FLAIR MRI.
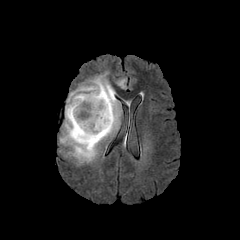
T1-weighted magnetic resonance.
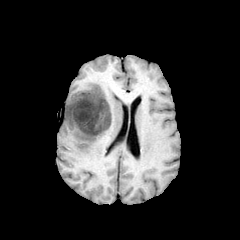
Post-contrast T1-weighted MR.
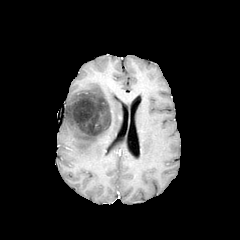
T2-weighted MR image.
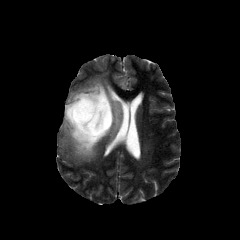
Head
Edema — (60, 75, 121, 161).
Non-enhancing tumor core — (66, 79, 114, 141).